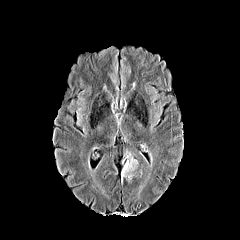
FLAIR magnetic resonance.
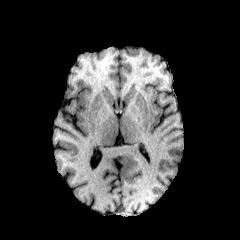
T1-weighted MR.
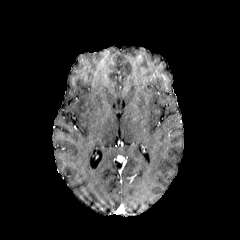
Post-contrast T1-weighted MRI of the same slice.
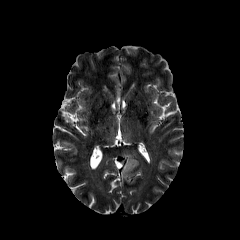
T2-weighted MR image of the same slice.
Brain
Segmented structures:
* edema: box(121, 154, 138, 183)